FLAIR MR.
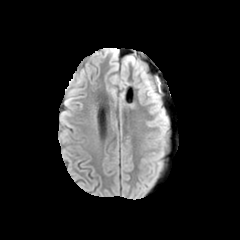
T1-weighted MR.
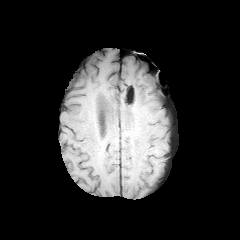
Post-contrast T1-weighted MRI.
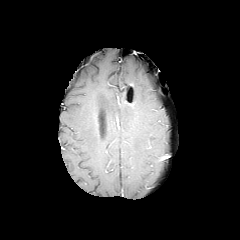
T2-weighted MR.
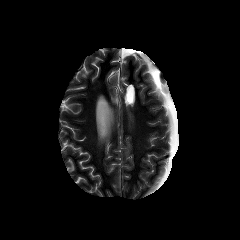
Brain, Image size 240x240
<segmentation>
  <edema>x1=153 y1=112 x2=166 y2=128, x1=144 y1=75 x2=161 y2=112</edema>
</segmentation>